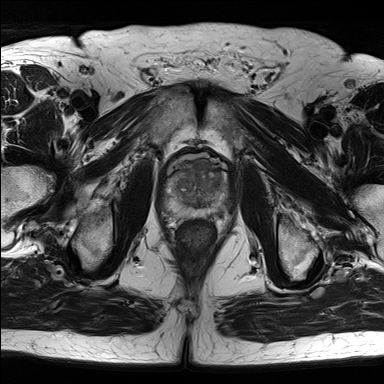
T2-weighted MRI.
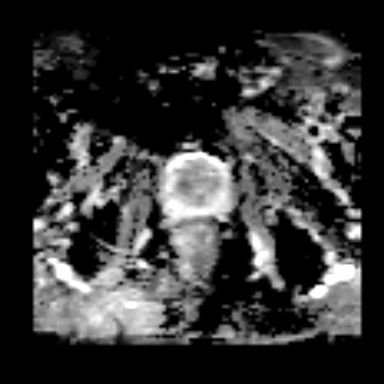
ADC magnetic resonance of the same slice.
Prostate transition zone at (left=178, top=155, right=223, bottom=206).
Prostate peripheral zone at (left=160, top=155, right=233, bottom=219).